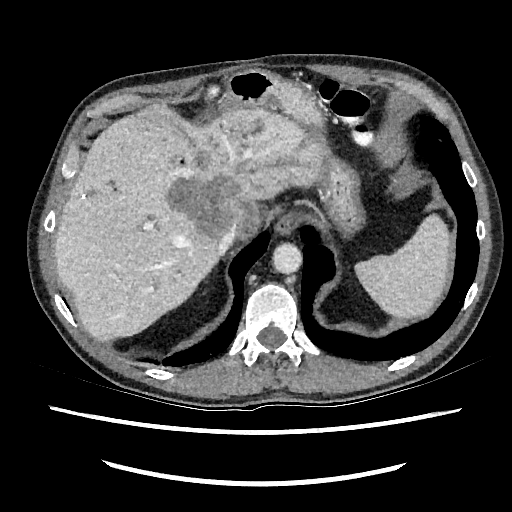

CT scan slice
The liver is at left=55, top=103, right=326, bottom=339. 4 focal liver lesion regions are located at left=165, top=175, right=258, bottom=239; left=192, top=150, right=210, bottom=171; left=86, top=189, right=95, bottom=197; left=171, top=156, right=184, bottom=165.